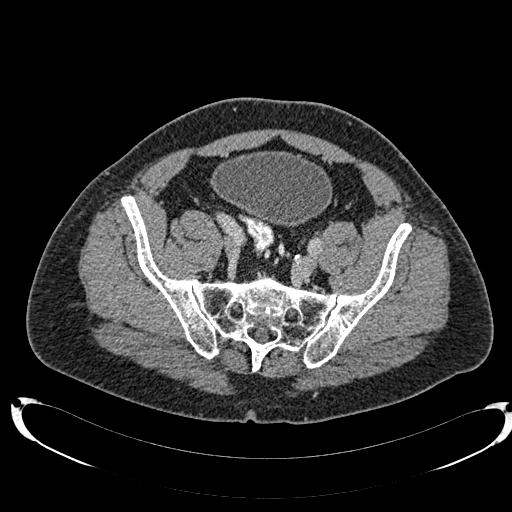
CT image
The urinary bladder is at 212 151 332 226.